Field of view 400x400 mm | CT | Abdomen
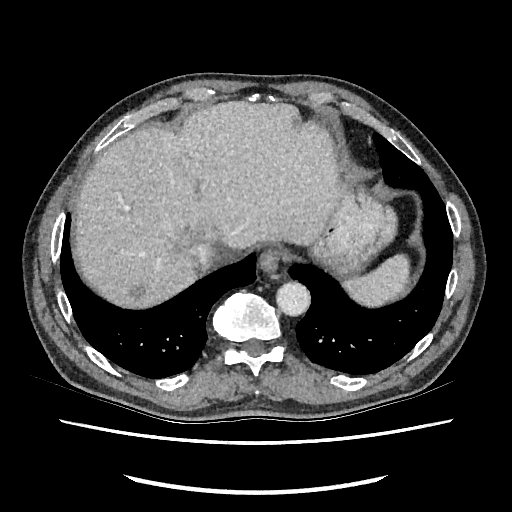 Annotated regions:
• liver lesion: x1=129 y1=286 x2=141 y2=297, x1=195 y1=180 x2=200 y2=192, x1=176 y1=226 x2=201 y2=255
• liver: x1=76 y1=102 x2=335 y2=304